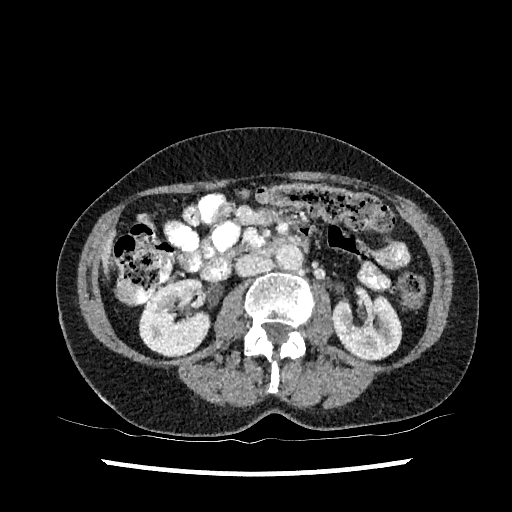

Abdomen, CT slice

2 kidney regions are bounded by [x1=333, y1=297, x2=401, y2=359], [x1=140, y1=280, x2=208, y2=355]. The liver lies within [x1=102, y1=232, x2=114, y2=268].